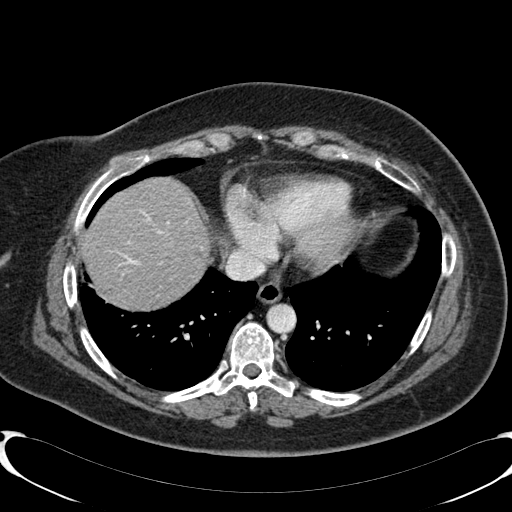 Computed tomography
The liver is at <bbox>79, 177, 209, 307</bbox>.